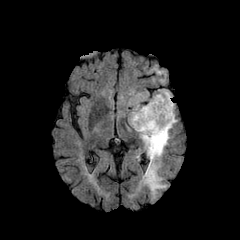
FLAIR magnetic resonance.
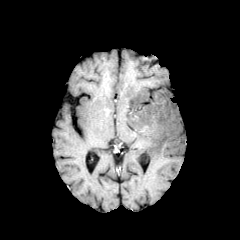
T1-weighted MR image.
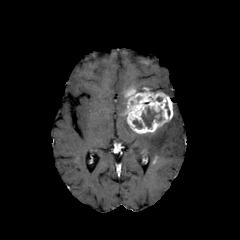
Post-contrast T1-weighted MR image of the same slice.
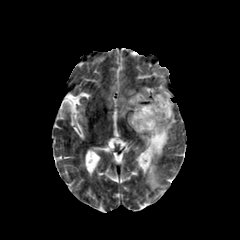
Same slice, T2-weighted MR.
Enhancing tumor: bounding box box=[125, 89, 174, 134].
Non-enhancing tumor core: bounding box box=[142, 109, 155, 127].
Edema: bounding box box=[140, 115, 177, 189].